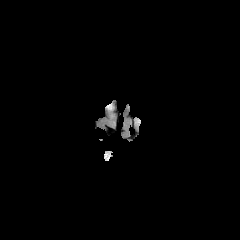
FLAIR MR image.
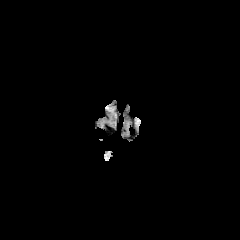
T1-weighted magnetic resonance of the same slice.
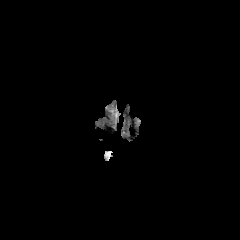
Post-contrast T1-weighted MRI.
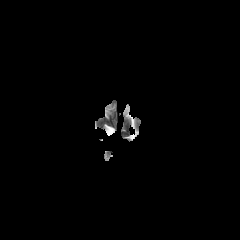
T2-weighted magnetic resonance.
edema: (107, 104, 115, 116)